CT slice

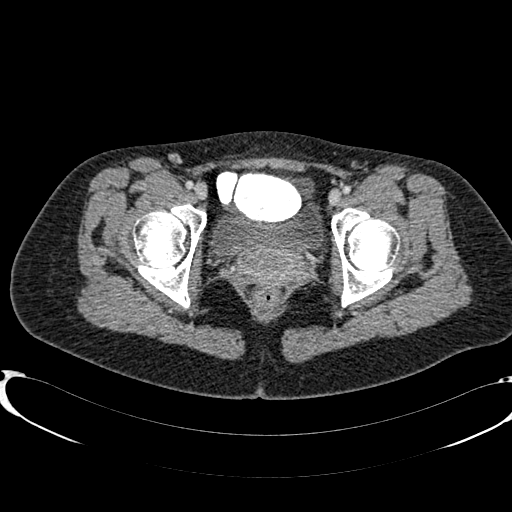

Urinary bladder — (215, 200, 320, 253).